FLAIR magnetic resonance.
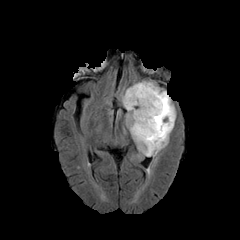
T1-weighted MRI.
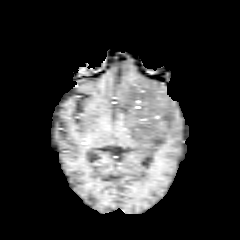
Post-contrast T1-weighted magnetic resonance.
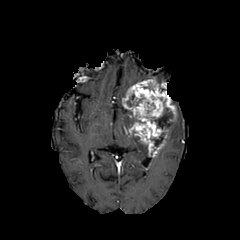
T2-weighted MR.
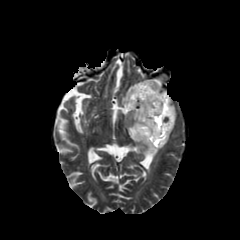
Head; Image size 240x240
<segmentation>
  <non-enhancing_tumor_core>region(152, 107, 172, 129); region(150, 133, 164, 146); region(143, 82, 154, 90); region(127, 95, 145, 107)</non-enhancing_tumor_core>
  <enhancing_tumor>region(123, 80, 175, 154)</enhancing_tumor>
  <edema>region(118, 80, 144, 105); region(124, 109, 176, 163)</edema>
</segmentation>